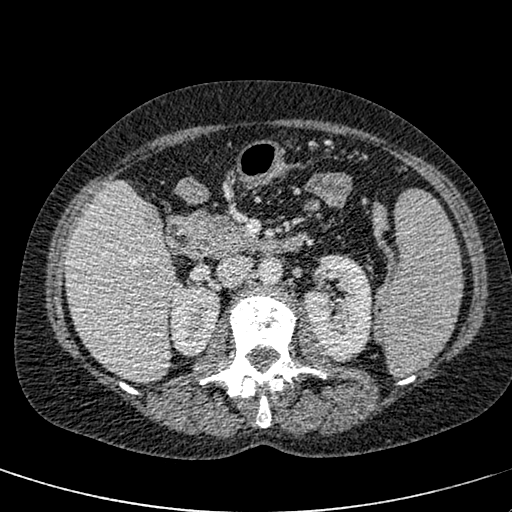

CT scan slice. {"hepatic_lesion": ["(135, 202, 159, 231)"], "liver": ["(63, 182, 174, 384)"], "kidney": ["(304, 256, 371, 360)", "(170, 286, 219, 351)"]}